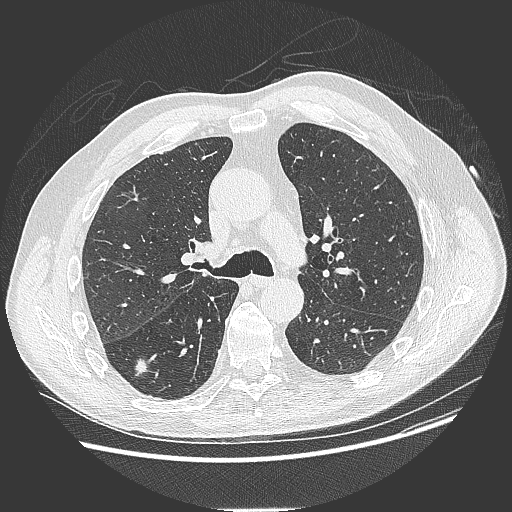 CT scan slice | Image size 512x512
{
  "lung_tumor": [
    "box=[134, 355, 148, 376]"
  ]
}